Hippocampus. 34x51. Magnetic resonance.

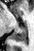

posterior_hippocampus:
  - 10:25:27:40